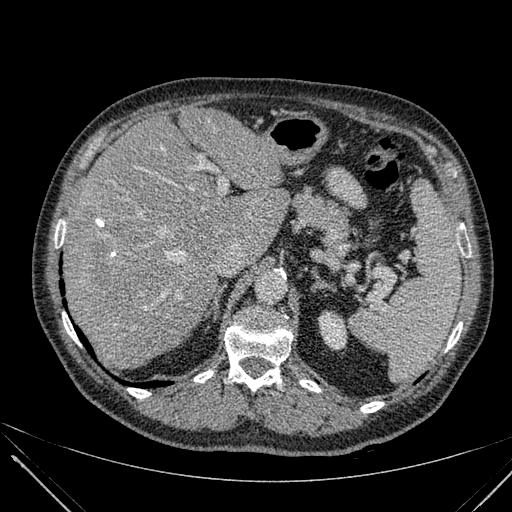

Abdomen. Computed tomography.
liver: 64 108 288 368 | kidney: 320 312 345 348 | focal liver lesion: 94 243 109 284